Slice index 556 | 512x512 | Image width 378 mm | CT scan slice 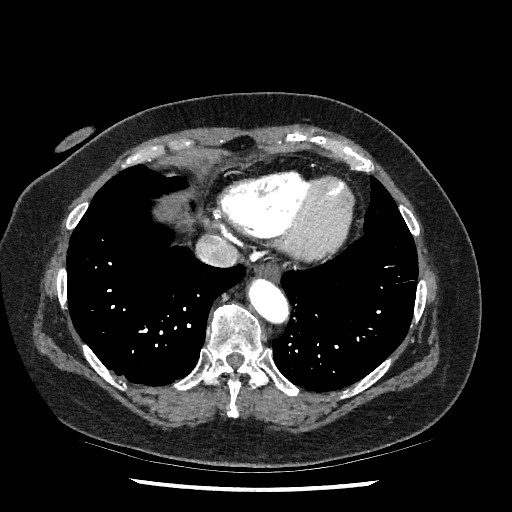 Annotated regions:
• liver: box=[158, 199, 177, 217]